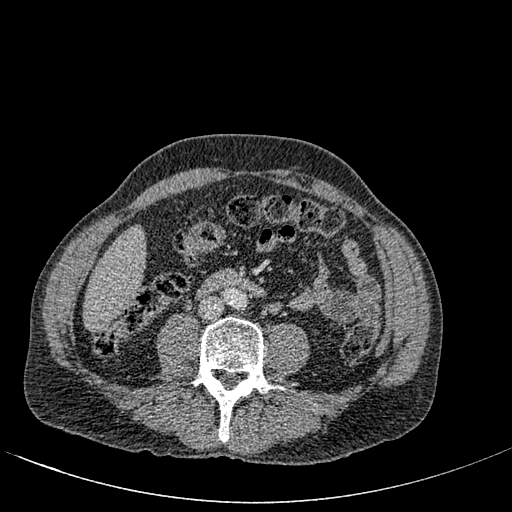
Computed tomography. Image size 512x512. Liver at box=[85, 229, 143, 326].